Slice 597 of 630. CT scan slice. 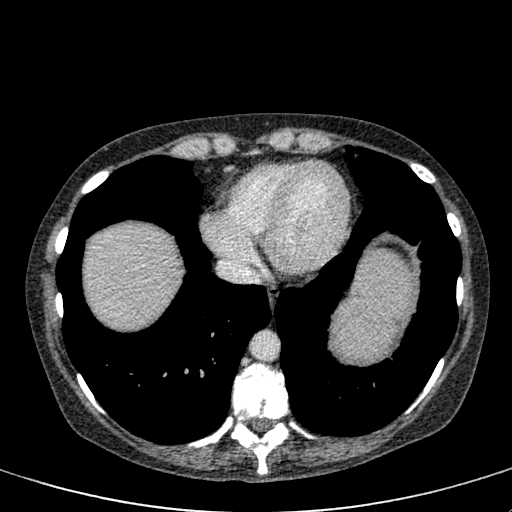 Liver = 84, 225, 180, 327.